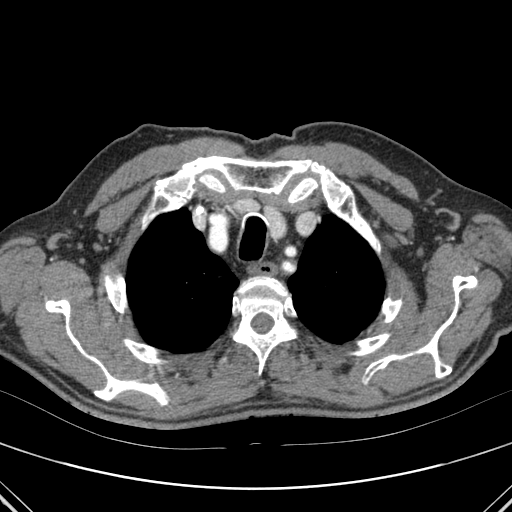
512x512, Computed tomography
2 lung regions appear at bbox(288, 215, 384, 343); bbox(126, 208, 238, 352). 9 bone regions appear at bbox(104, 274, 126, 313); bbox(353, 333, 389, 355); bbox(123, 339, 162, 363); bbox(45, 299, 168, 405); bbox(382, 297, 401, 322); bbox(288, 177, 317, 202); bbox(143, 156, 379, 251); bbox(232, 276, 296, 374); bbox(366, 275, 477, 377).